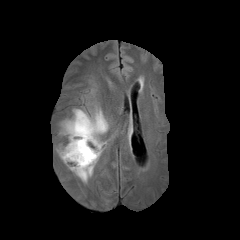
FLAIR MR.
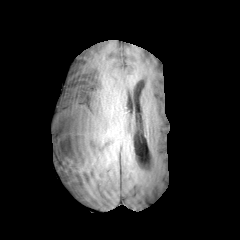
Same slice, T1-weighted MRI.
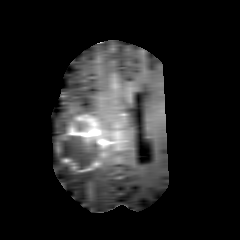
Post-contrast T1-weighted magnetic resonance.
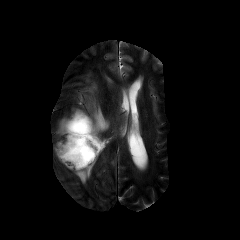
T2-weighted MR image.
Head; Image size 240x240
<segmentation>
  <non-enhancing_tumor_core>x1=57, y1=133, x2=104, y2=170; x1=67, y1=119, x2=84, y2=132</non-enhancing_tumor_core>
  <enhancing_tumor>x1=67, y1=115, x2=105, y2=157</enhancing_tumor>
  <edema>x1=58, y1=108, x2=108, y2=135; x1=58, y1=157, x2=92, y2=182</edema>
</segmentation>